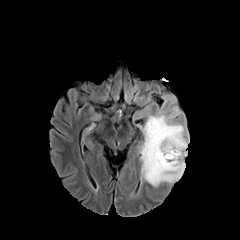
FLAIR MRI.
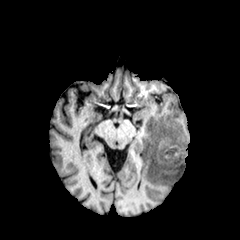
T1-weighted MRI of the same slice.
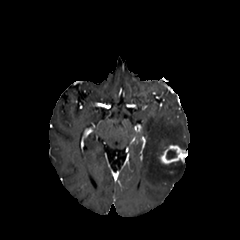
Post-contrast T1-weighted MR of the same slice.
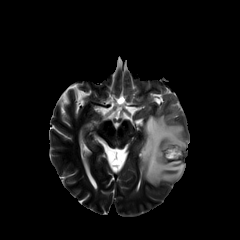
T2-weighted magnetic resonance of the same slice.
Brain | 240x240
The edema appears at box(140, 115, 187, 185). The non-enhancing tumor core is located at box(166, 149, 177, 159). The enhancing tumor is bounded by box(160, 145, 187, 163).